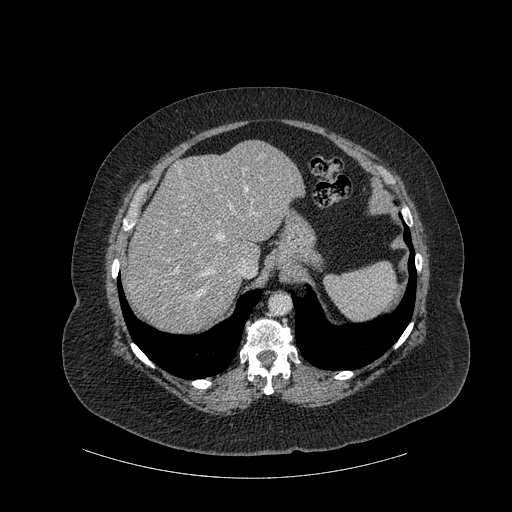

CT scan slice | Liver

Liver: bounding box <box>127,140,304,334</box>.
Bone: bounding box <box>402,207,412,223</box>, <box>395,323,412,347</box>, <box>240,319,299,394</box>, <box>112,259,119,277</box>, <box>192,380,210,388</box>, <box>131,343,153,367</box>, <box>415,254,421,270</box>, <box>335,371,352,379</box>.
Lung: bounding box <box>118,283,260,378</box>, <box>292,223,416,369</box>.